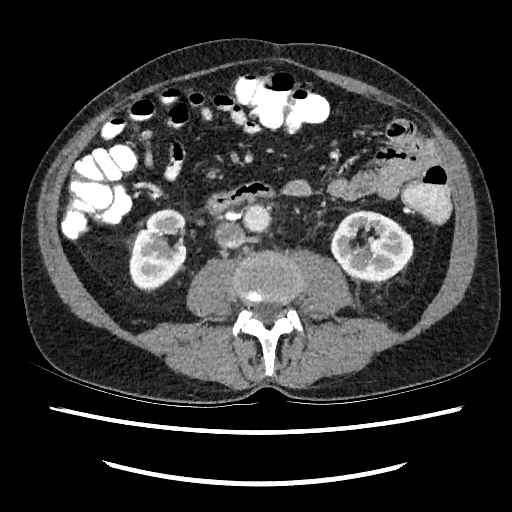 CT; Abdomen

Annotated regions:
* kidney: bbox(130, 210, 185, 288); bbox(332, 212, 412, 280)